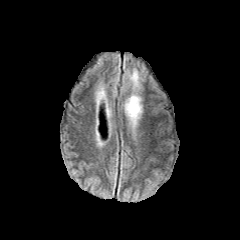
FLAIR MR.
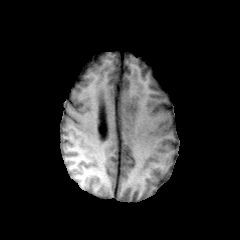
T1-weighted MRI.
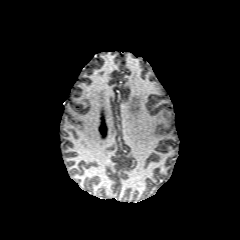
Same slice, post-contrast T1-weighted MRI.
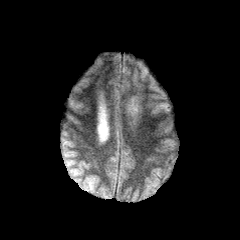
Same slice, T2-weighted magnetic resonance.
Findings:
* edema: [131, 71, 138, 86], [122, 94, 141, 124]